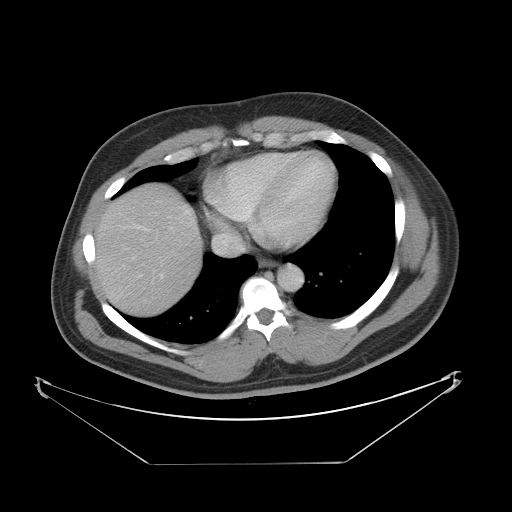
Computed tomography

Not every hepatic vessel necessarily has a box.
Hepatic vessel at l=192, t=226, r=194, b=229; l=213, t=235, r=242, b=253; l=175, t=228, r=178, b=231.